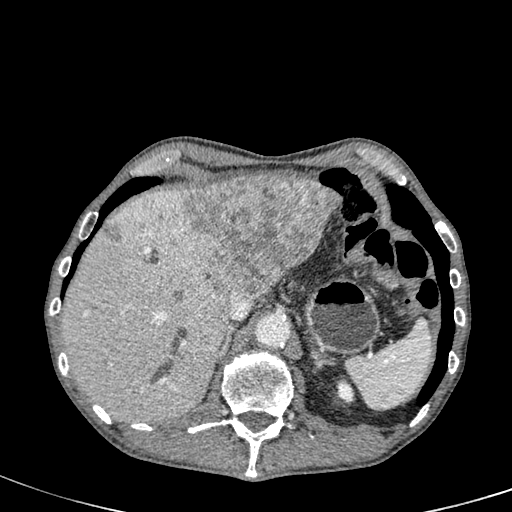

Abdomen, 512x512 px, CT
The liver appears at <box>62,189,239,422</box>. 3 focal liver lesion regions are located at <box>182,177,340,297</box>, <box>104,224,121,241</box>, <box>173,291,182,302</box>. The kidney is bounded by <box>334,379,343,396</box>.